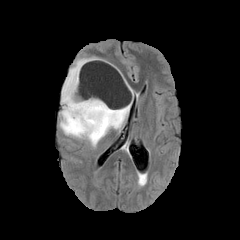
FLAIR MRI.
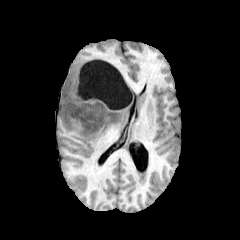
T1-weighted MR.
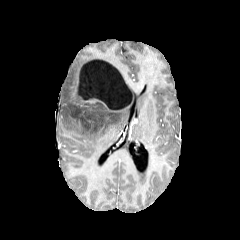
Post-contrast T1-weighted MR image.
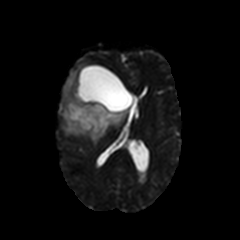
T2-weighted MR of the same slice.
Brain. Image size 240x240.
Findings:
• non-enhancing tumor core: [105, 112, 117, 121], [66, 103, 101, 130], [77, 74, 127, 110]
• edema: [59, 57, 132, 146]